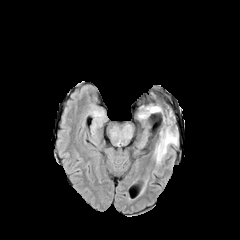
FLAIR MR.
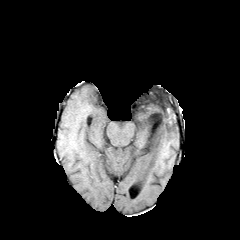
T1-weighted MR.
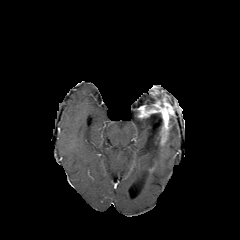
Post-contrast T1-weighted MR image.
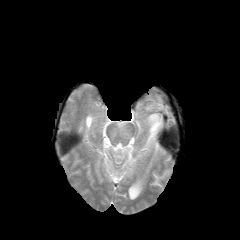
T2-weighted MR.
Brain
enhancing_tumor:
  - (138, 102, 169, 129)
edema:
  - (115, 128, 131, 143)
  - (153, 130, 177, 163)
non-enhancing_tumor_core:
  - (159, 127, 172, 144)